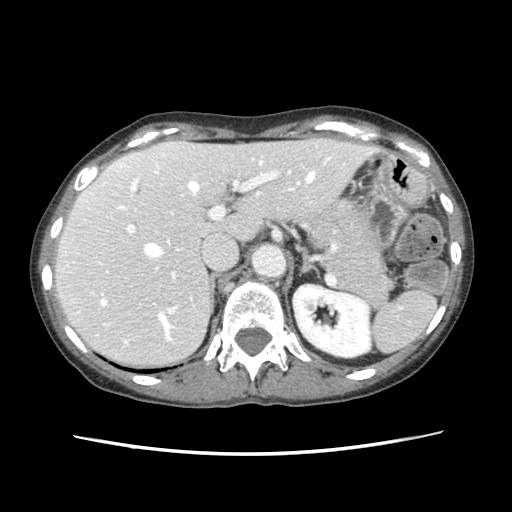 Abdomen, 512x512 px, Computed tomography

The spleen is at (373,292,436,352).